Slice index 58 | Image size 240x240
FLAIR MR.
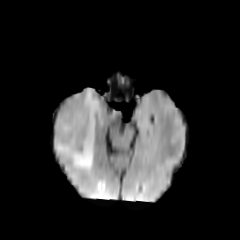
T1-weighted MR image.
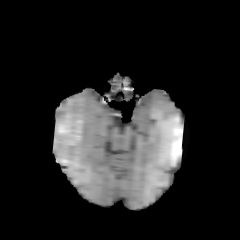
Post-contrast T1-weighted MR image.
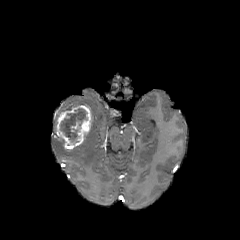
T2-weighted MRI.
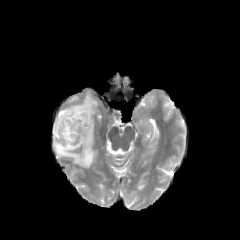
Findings:
- non-enhancing tumor core: 59:108:88:141
- edema: 53:89:100:168
- enhancing tumor: 54:104:92:149